Field of view 240x240 mm, Head
FLAIR MR.
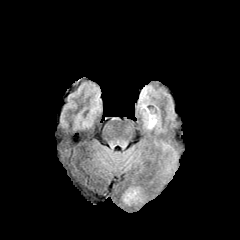
T1-weighted MR.
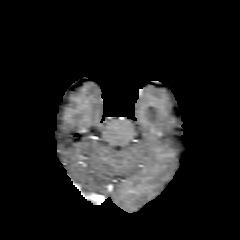
Post-contrast T1-weighted magnetic resonance.
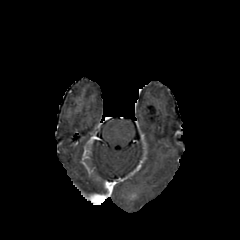
T2-weighted magnetic resonance.
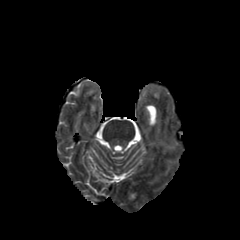
Enhancing tumor at bbox(125, 191, 138, 200).